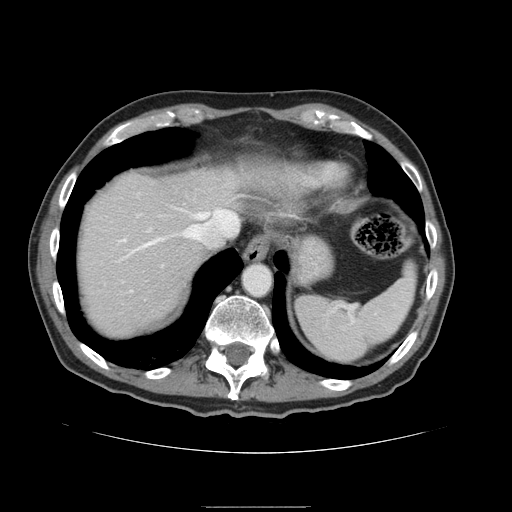

CT, Image size 512x512
The spleen is bounded by left=295, top=264, right=415, bottom=363.